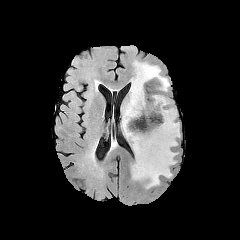
FLAIR MR image.
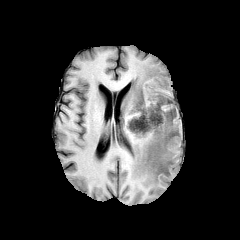
T1-weighted MR.
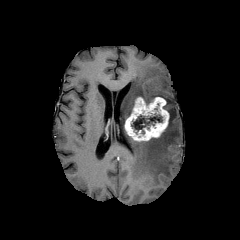
Post-contrast T1-weighted MRI.
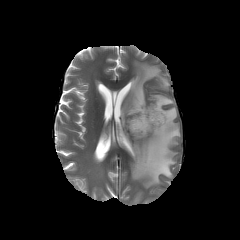
T2-weighted magnetic resonance.
240x240 px
2 non-enhancing tumor core regions are located at bbox=[131, 112, 162, 134]; bbox=[150, 108, 174, 144]. The enhancing tumor lies within bbox=[124, 97, 169, 140]. 3 edema regions appear at bbox=[120, 62, 169, 123]; bbox=[166, 100, 173, 109]; bbox=[121, 108, 179, 187].